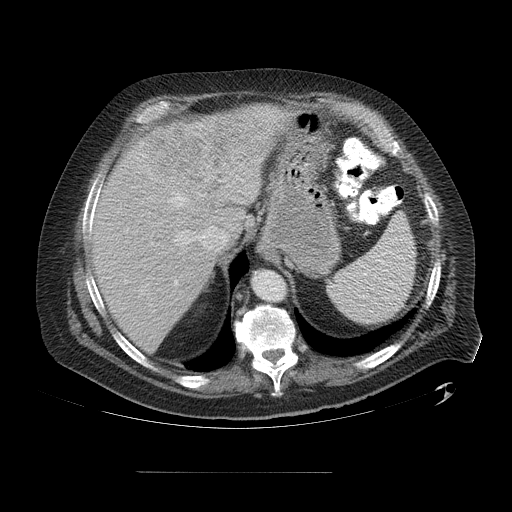
CT image; 512x512 px; Abdomen
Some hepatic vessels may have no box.
Segmented structures:
• hepatic vessel: bbox(173, 226, 228, 251); bbox(137, 282, 149, 296); bbox(163, 252, 166, 253); bbox(147, 277, 149, 278); bbox(168, 192, 184, 202); bbox(192, 209, 198, 210); bbox(143, 260, 145, 261); bbox(170, 248, 172, 250); bbox(174, 280, 176, 284)
• liver tumor: bbox(145, 119, 268, 191)